Abdomen; CT 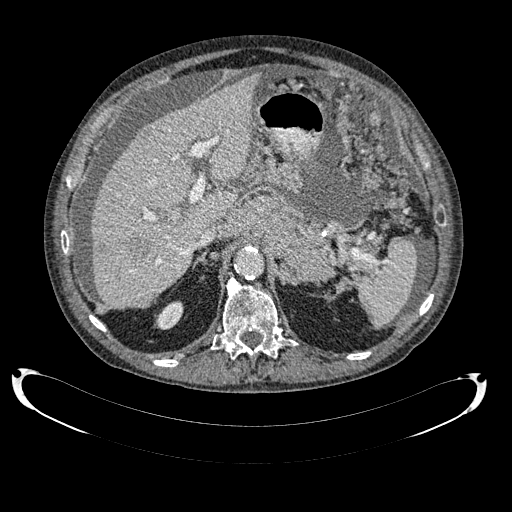 {"liver": ["x1=90 y1=73 x2=259 y2=309"], "kidney": ["x1=157 y1=302 x2=182 y2=329"], "hepatic_lesion": ["x1=96 y1=244 x2=103 y2=252", "x1=143 y1=126 x2=153 y2=137", "x1=129 y1=237 x2=148 y2=257"]}